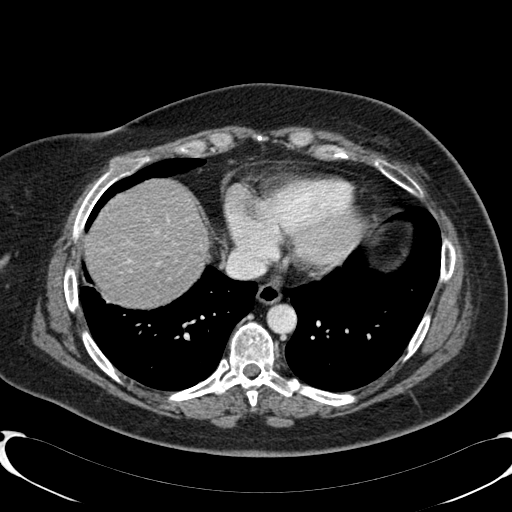

CT

The liver is located at <bbox>82, 179, 208, 305</bbox>.